Magnetic resonance; Image size 35x55; Hippocampus

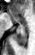
posterior_hippocampus:
  - [x1=14, y1=24, x2=26, y2=46]
anterior_hippocampus:
  - [x1=11, y1=14, x2=20, y2=23]